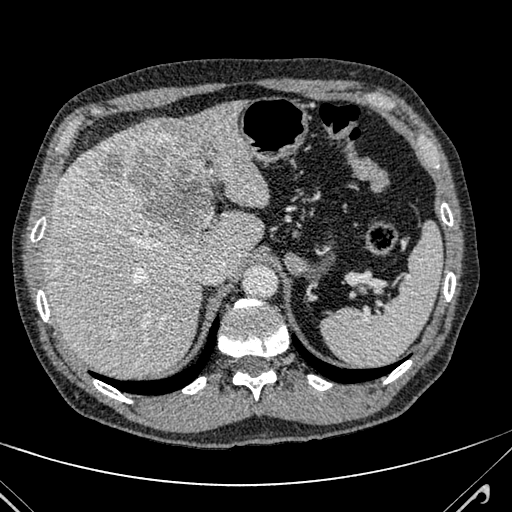 CT.
Liver lesion = l=57, t=239, r=68, b=246; l=100, t=143, r=218, b=238.
Liver = l=46, t=101, r=266, b=375.